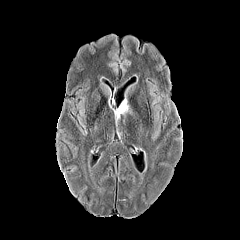
FLAIR MR.
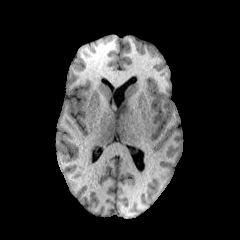
T1-weighted MRI of the same slice.
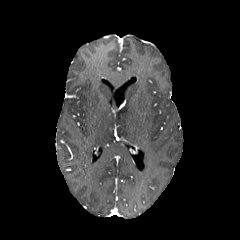
Post-contrast T1-weighted MR image.
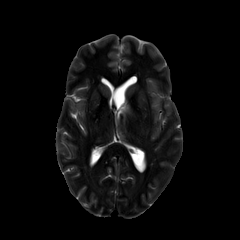
T2-weighted MR image.
Brain
* edema: left=118, top=105, right=131, bottom=116